Image size 512x512. Computed tomography. 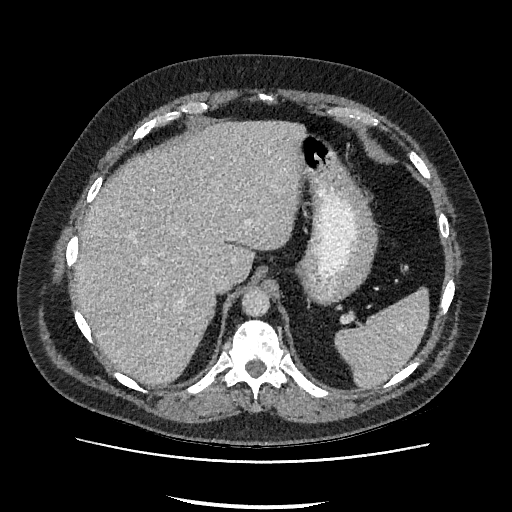

Liver at region(76, 121, 305, 384).